33x47, MR 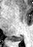 Posterior hippocampus: box(13, 36, 22, 40).